240x240; Head
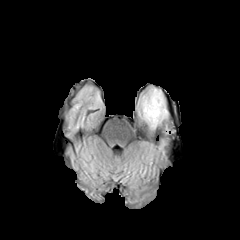
FLAIR MRI.
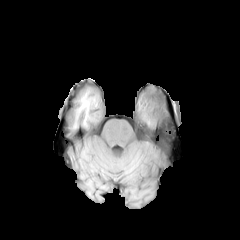
T1-weighted magnetic resonance.
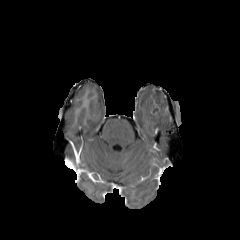
Post-contrast T1-weighted MRI of the same slice.
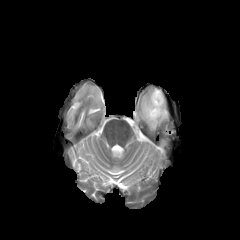
T2-weighted magnetic resonance.
{
  "edema": [
    "(157,140,166,155)",
    "(136,86,162,131)"
  ],
  "non-enhancing_tumor_core": [
    "(150,88,170,121)"
  ]
}